512x512; Slice index 51; Computed tomography; Field of view 398 mm wide, 2.50 mm slice spacing

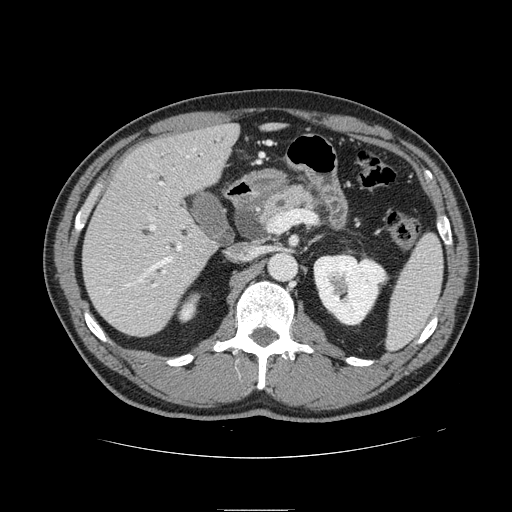
Findings:
- pancreas: bbox=[259, 186, 316, 223]